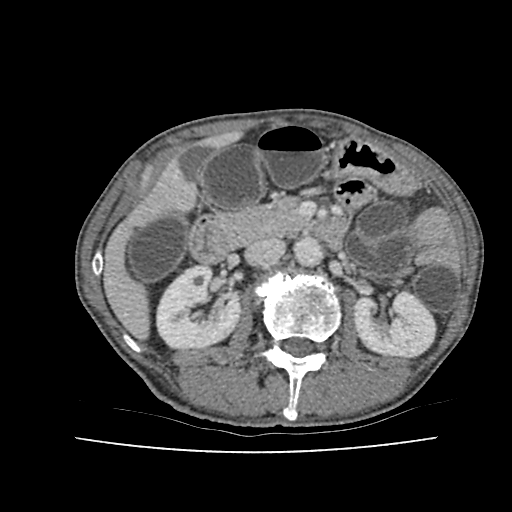
Computed tomography

Annotated regions:
- kidney: [x1=355, y1=293, x2=434, y2=356], [x1=157, y1=266, x2=239, y2=347]
- liver: [x1=104, y1=166, x2=189, y2=332]